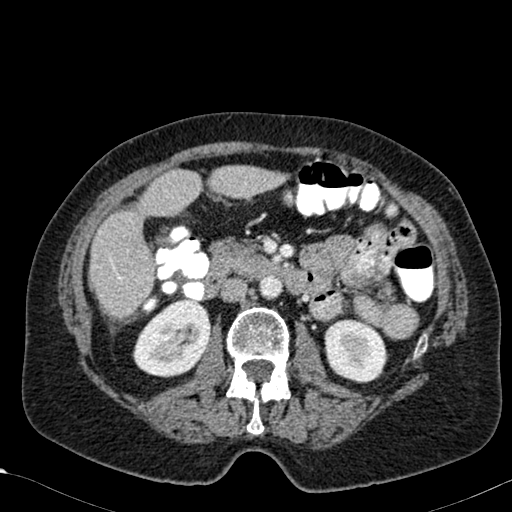 CT slice. Liver.

2 kidney regions are bounded by box=[325, 320, 385, 381]; box=[134, 297, 210, 376]. 2 liver regions are bounded by box=[208, 166, 283, 197]; box=[89, 170, 203, 316].